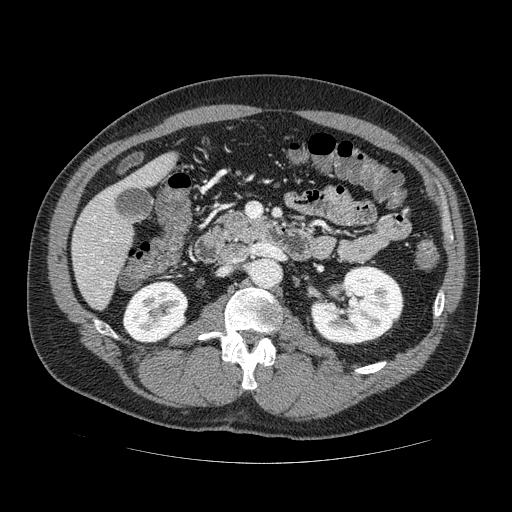
CT image.

The pancreas lies within l=219, t=210, r=275, b=242.